CT scan slice. 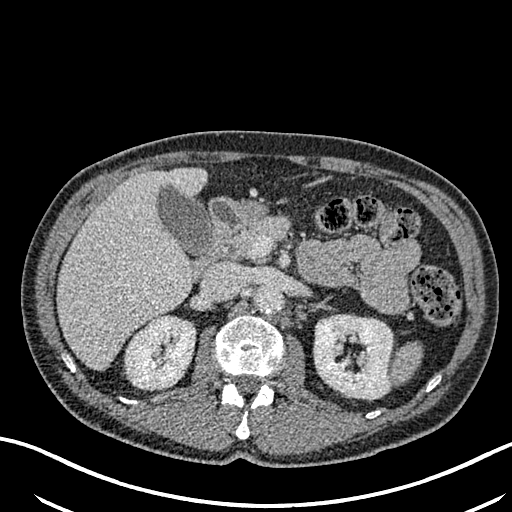

Kidney: bounding box box(314, 316, 392, 396); box(125, 316, 194, 388).
Liver: bounding box box(57, 169, 205, 369).